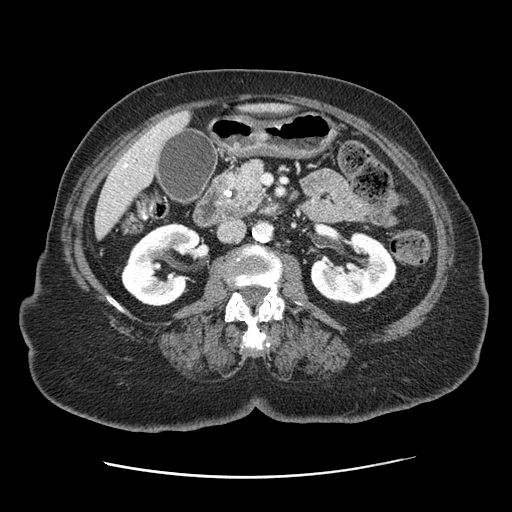

Abdomen. CT.
The pancreas is located at {"x1": 214, "y1": 159, "x2": 266, "y2": 219}.